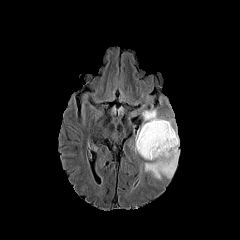
FLAIR magnetic resonance.
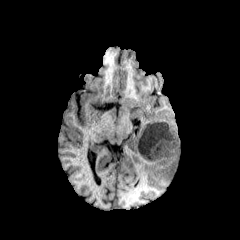
Same slice, T1-weighted MRI.
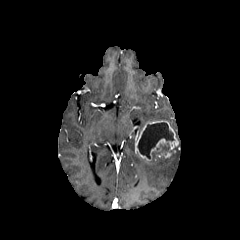
Post-contrast T1-weighted magnetic resonance.
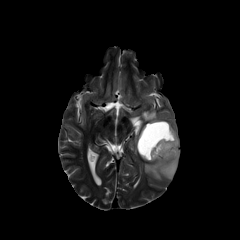
Same slice, T2-weighted MR image.
Head
Findings:
- edema: (140,103,179,180)
- enhancing tumor: (135,126,176,160), (146,121,178,156)
- non-enhancing tumor core: (151,143,170,158), (138,122,174,158)